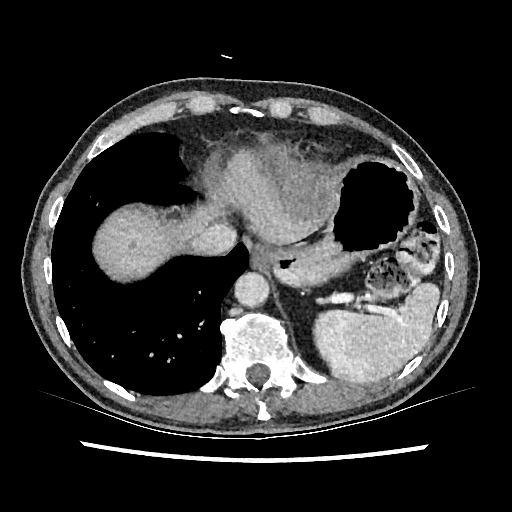 CT slice
Liver: region(96, 205, 216, 277); region(221, 152, 327, 243).
Focal liver lesion: region(128, 239, 136, 249); region(261, 168, 267, 176); region(274, 175, 335, 224).